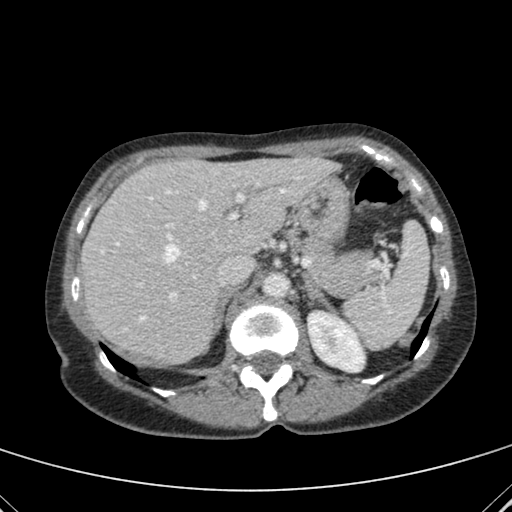 CT

Liver — [x1=81, y1=157, x2=339, y2=362].
Kidney — [x1=308, y1=311, x2=364, y2=365].